FLAIR MR.
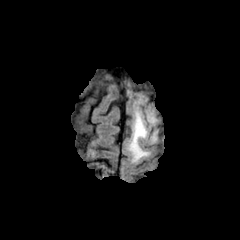
T1-weighted MR.
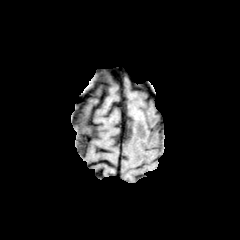
Post-contrast T1-weighted magnetic resonance.
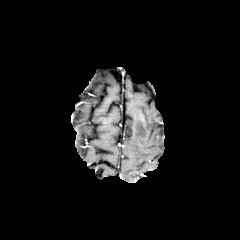
T2-weighted MRI.
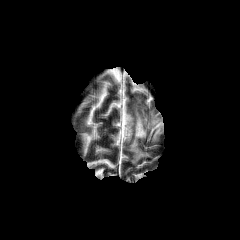
Segmented structures:
- edema: [x1=126, y1=106, x2=158, y2=162]